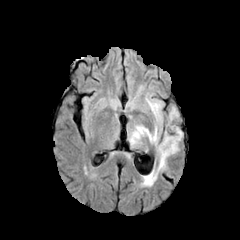
FLAIR MRI.
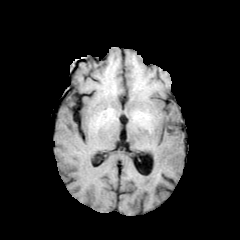
T1-weighted MR image.
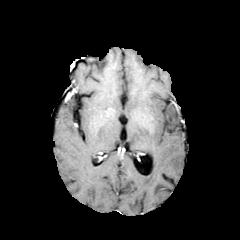
Same slice, post-contrast T1-weighted MR.
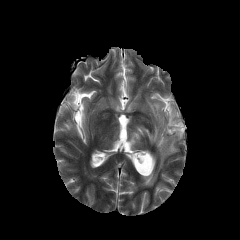
T2-weighted MR.
Head
Edema: bounding box box(127, 93, 183, 186).